Head. 240x240.
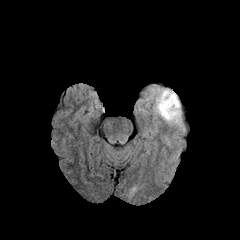
FLAIR MRI.
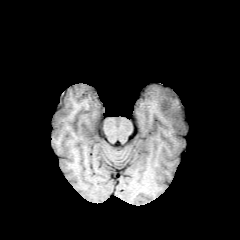
T1-weighted MRI of the same slice.
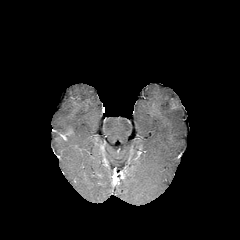
Post-contrast T1-weighted MRI.
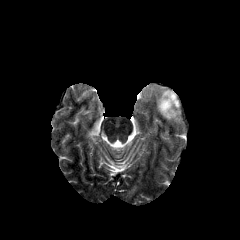
Same slice, T2-weighted MRI.
{
  "edema": [
    "<box>135,84,185,139</box>"
  ]
}